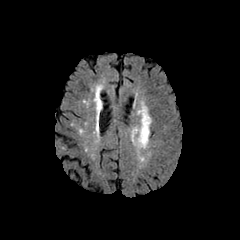
FLAIR MR.
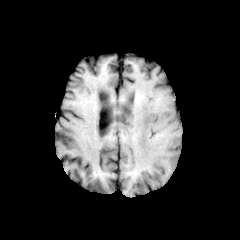
T1-weighted MRI.
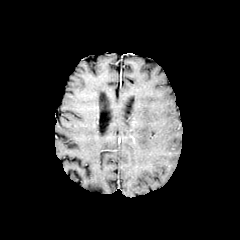
Post-contrast T1-weighted magnetic resonance.
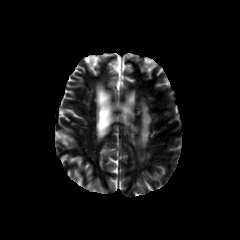
T2-weighted magnetic resonance.
Brain
edema: 131,101,151,148